240x240 px; Head
FLAIR MR.
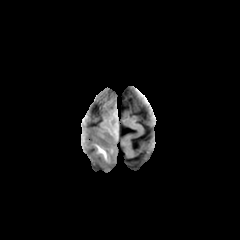
T1-weighted MR image.
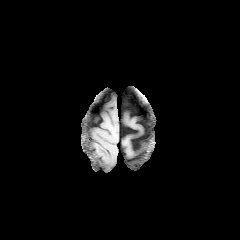
Post-contrast T1-weighted magnetic resonance.
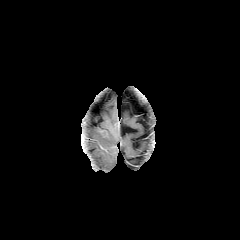
T2-weighted MR image.
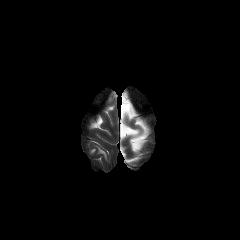
Edema — bbox=[97, 146, 106, 158].